Slice 292/574 | Computed tomography
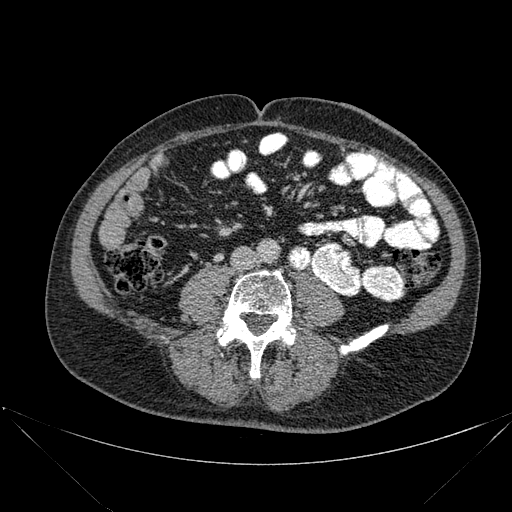 Bone = rect(340, 325, 387, 353); rect(217, 271, 295, 377).